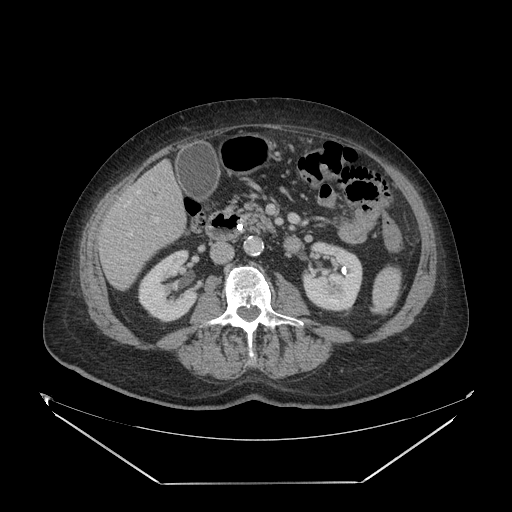

CT
pancreas: [237, 203, 275, 234]